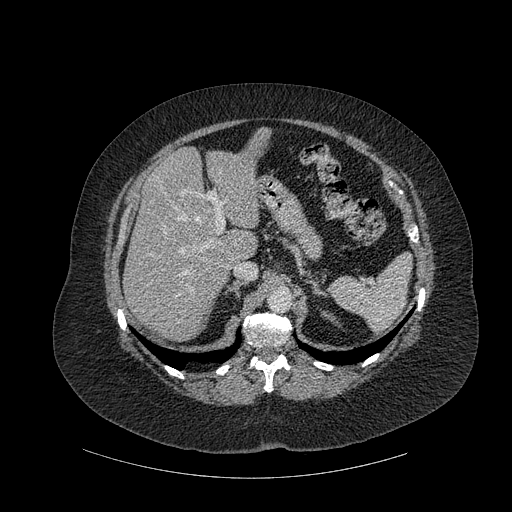

Abdomen, CT, 512x512 px
{
  "bone": [
    "(243,313,291,346)",
    "(165,366,183,378)",
    "(314,362,332,370)",
    "(409,226,418,242)",
    "(418,288,425,310)",
    "(362,354,378,366)",
    "(250,354,289,391)",
    "(216,365,229,374)",
    "(117,309,126,329)"
  ],
  "liver": [
    "(123,127,270,342)"
  ],
  "lung": [
    "(132,329,240,369)",
    "(298,312,410,364)"
  ]
}